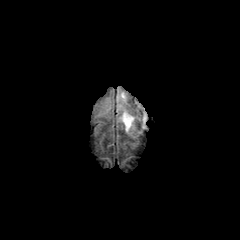
FLAIR MRI.
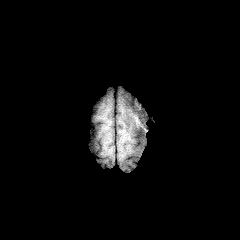
T1-weighted MR of the same slice.
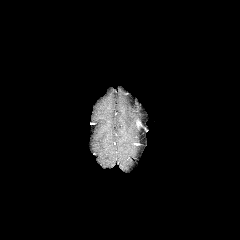
Post-contrast T1-weighted MRI.
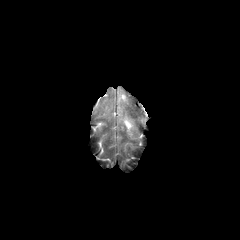
T2-weighted MR image of the same slice.
Head.
Segmented structures:
* edema: (118,111,147,131)